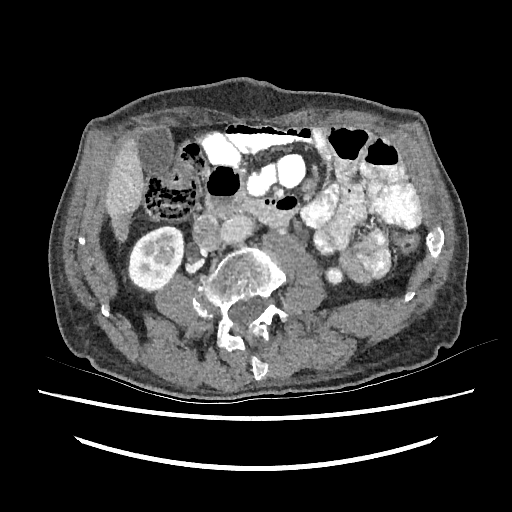

Liver; CT
kidney:
  - box=[129, 227, 183, 289]
  - box=[328, 270, 341, 282]
liver:
  - box=[105, 140, 143, 227]
focal_liver_lesion:
  - box=[115, 210, 130, 238]